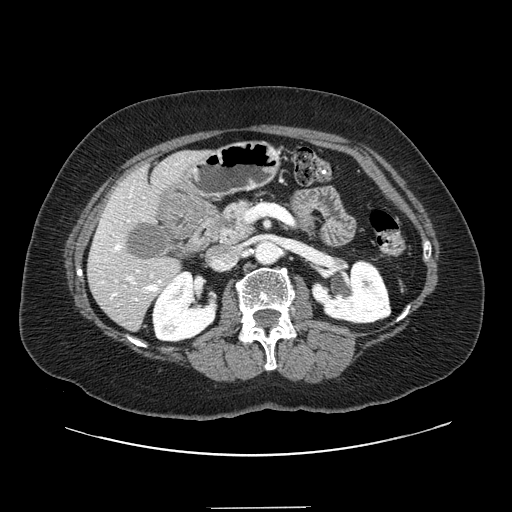 Image size 512x512, CT
Pancreas = 208, 199, 254, 246.
Pancreatic tumor = 221, 216, 237, 230.